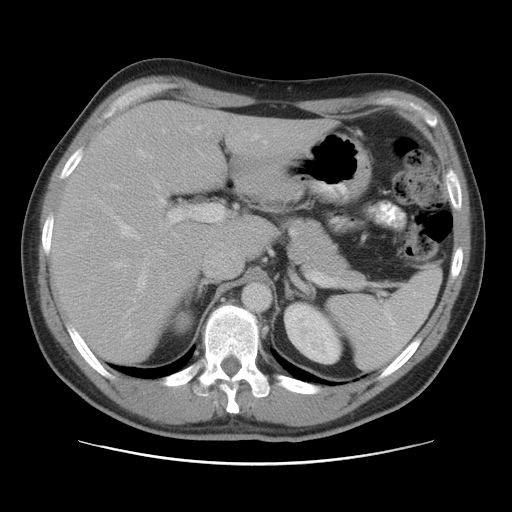

Abdomen | CT scan slice
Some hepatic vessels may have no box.
- hepatic vessel: (168,205,223,222), (137,264,146,290), (253,134,258,139), (138,150,144,155), (115,217,139,239), (160,197,165,203), (197,126,199,128), (115,262,124,267)
- liver tumor: (163,106,173,117)